CT image | Field of view 500x500 mm | Abdomen 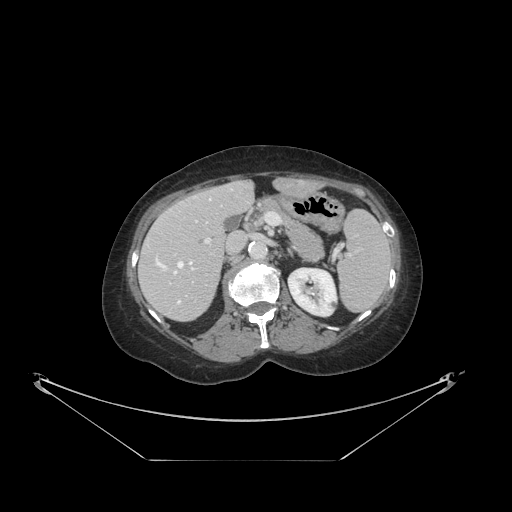

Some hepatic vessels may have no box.
8 hepatic vessel regions appear at bbox=[173, 271, 176, 273]; bbox=[155, 258, 164, 267]; bbox=[205, 238, 209, 242]; bbox=[177, 300, 180, 303]; bbox=[190, 261, 192, 265]; bbox=[191, 267, 193, 269]; bbox=[265, 210, 281, 224]; bbox=[178, 262, 182, 266].